Computed tomography, Liver 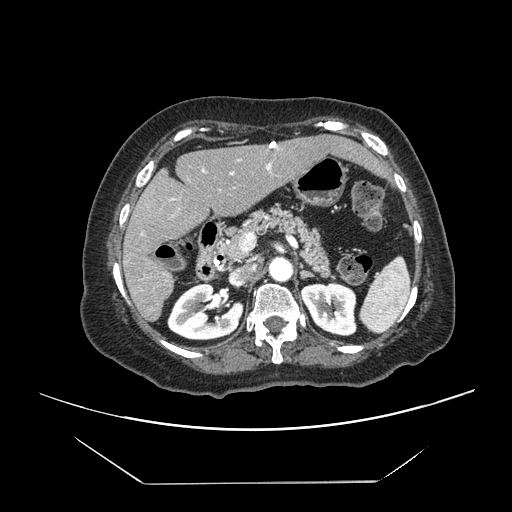

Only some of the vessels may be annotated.
hepatic_vessel:
  - (240,233,254,251)
  - (231,172,232,174)